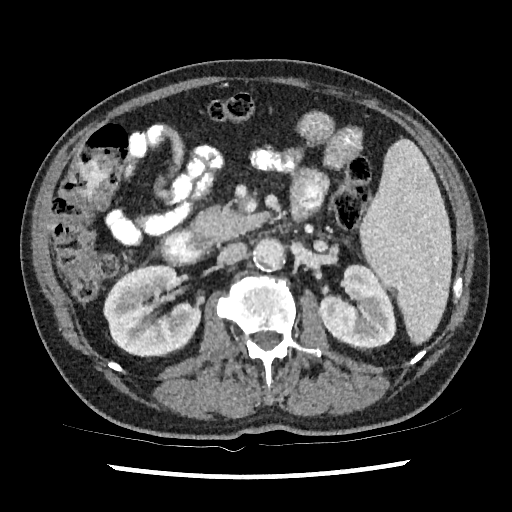 CT
Kidney at 318:265:395:347, 104:266:203:356.